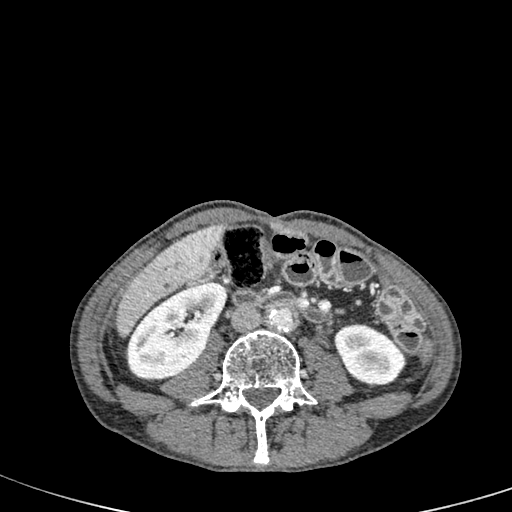 Liver, Computed tomography

{"liver": ["box=[117, 224, 223, 338]"], "kidney": ["box=[335, 325, 404, 383]", "box=[128, 282, 225, 378]"]}